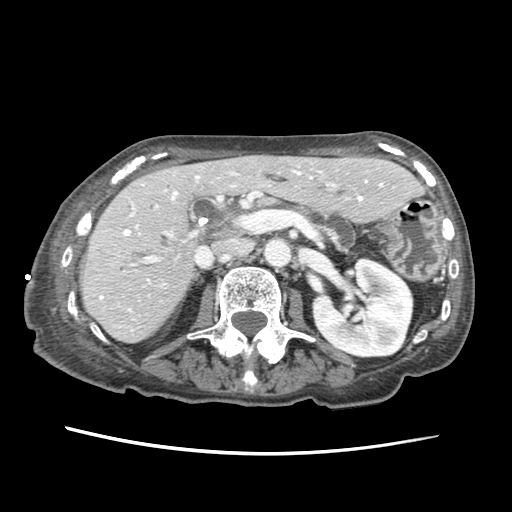 CT image
Segmented structures:
- pancreas: x1=282 y1=205 x2=355 y2=252